512x512, CT scan slice, Abdomen
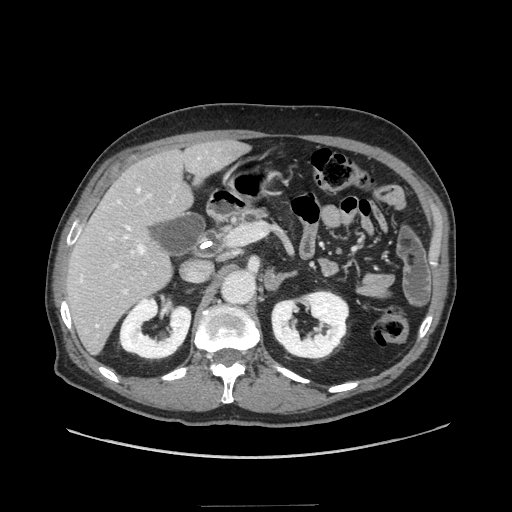
Annotated regions:
- pancreas: l=241, t=209, r=267, b=224